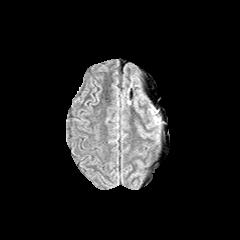
FLAIR MRI.
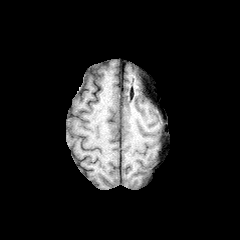
T1-weighted MR.
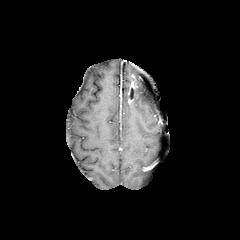
Post-contrast T1-weighted MR.
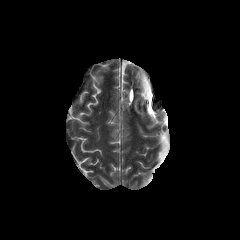
T2-weighted magnetic resonance.
Head
2 edema regions are located at l=148, t=108, r=159, b=127; l=136, t=93, r=146, b=104.